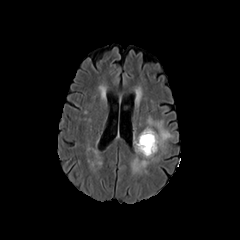
FLAIR MR image.
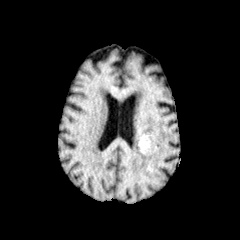
T1-weighted MR of the same slice.
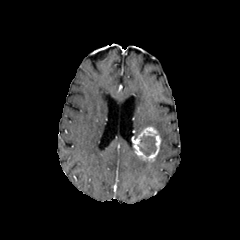
Same slice, post-contrast T1-weighted magnetic resonance.
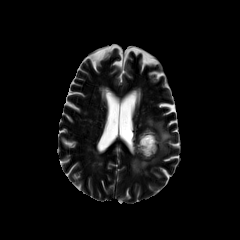
T2-weighted MRI.
{
  "enhancing_tumor": [
    "l=134, t=125, r=161, b=163"
  ],
  "non-enhancing_tumor_core": [
    "l=138, t=134, r=157, b=156"
  ],
  "edema": [
    "l=147, t=116, r=174, b=150",
    "l=131, t=153, r=148, b=174"
  ]
}